Abdomen. CT scan slice. 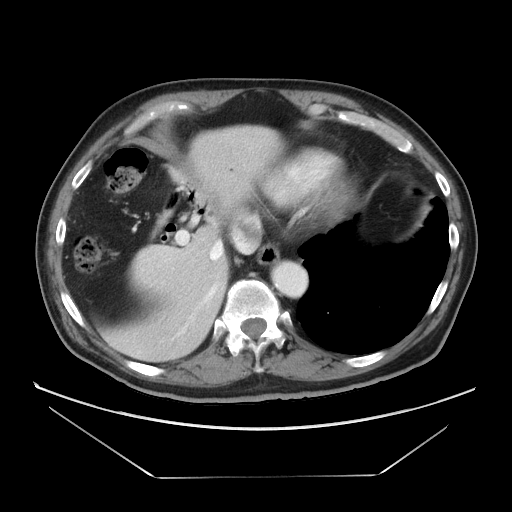

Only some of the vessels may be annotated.
Findings:
* hepatic vessel: bbox=[176, 233, 190, 243]; bbox=[239, 244, 245, 250]; bbox=[207, 294, 210, 298]; bbox=[210, 241, 222, 260]; bbox=[211, 274, 219, 291]